Head.
FLAIR MRI.
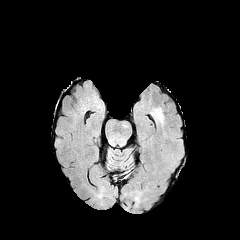
T1-weighted MRI.
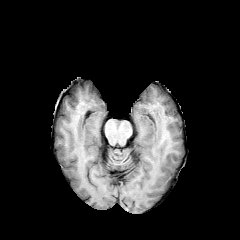
Post-contrast T1-weighted MRI.
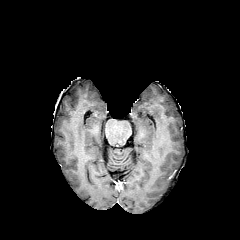
T2-weighted MR image.
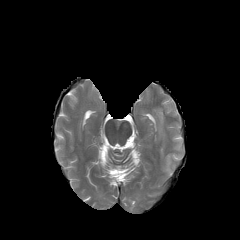
Findings:
* edema: [149, 108, 163, 131]